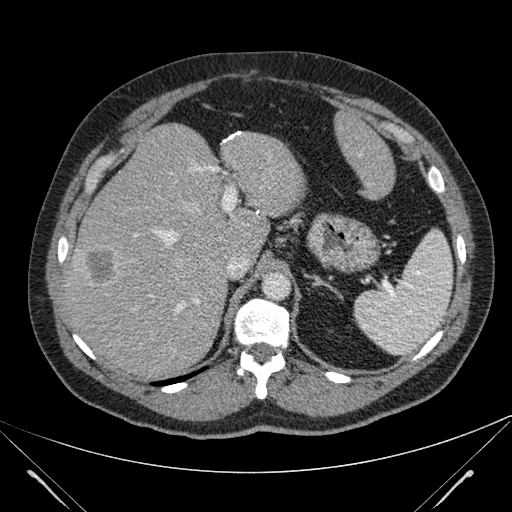 CT scan slice, Abdomen, 512x512 px
The focal liver lesion lies within region(85, 247, 117, 287). 2 liver regions are bounded by region(335, 109, 394, 199); region(56, 123, 303, 381).